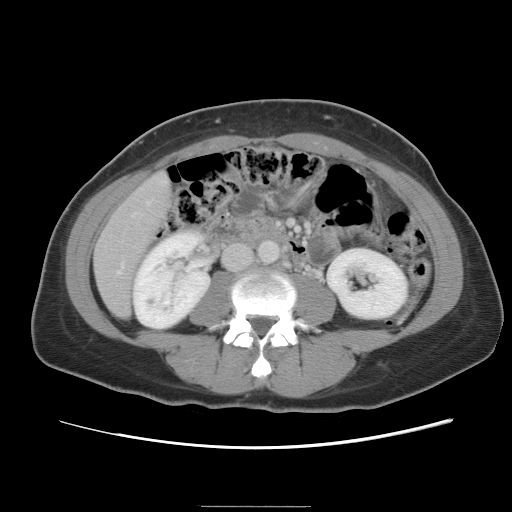 CT; Liver
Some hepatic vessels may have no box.
hepatic_vessel:
  - x1=117, y1=262, x2=123, y2=272
  - x1=132, y1=212, x2=134, y2=214